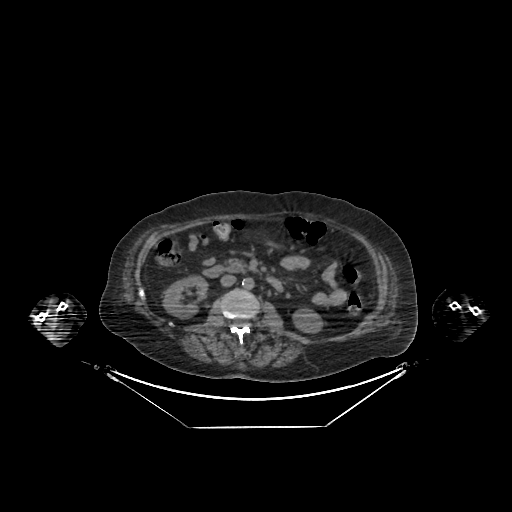 Abdomen. CT slice.

Kidney — box(162, 275, 208, 318); box(293, 308, 322, 333).
Liver — box(267, 238, 284, 245).